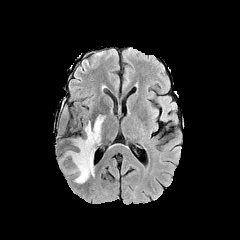
FLAIR MR.
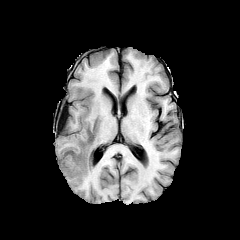
T1-weighted magnetic resonance.
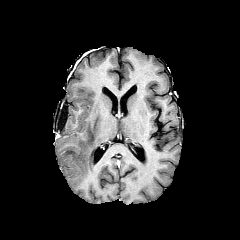
Post-contrast T1-weighted MRI.
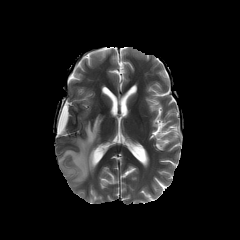
T2-weighted magnetic resonance.
Head
Segmented structures:
- edema: 60:115:105:183